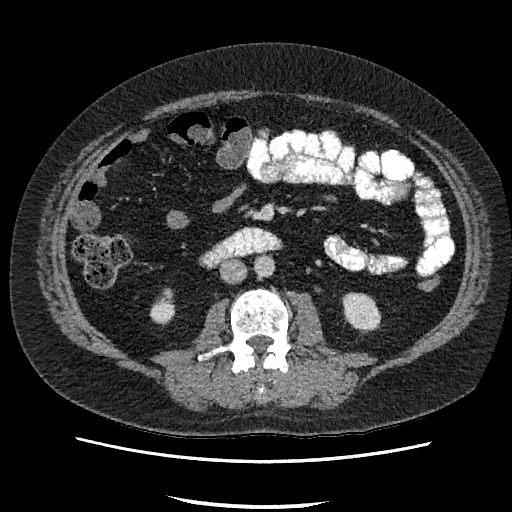

CT image | Abdomen

2 kidney regions are bounded by 344, 295, 379, 328; 152, 303, 172, 320.